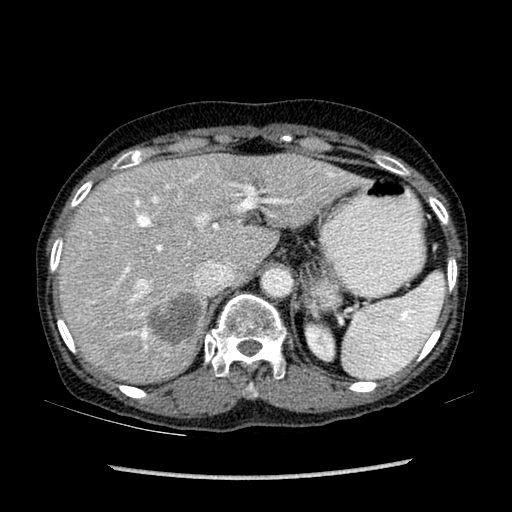

CT scan slice; Abdomen

<segmentation>
  <liver><box>59,154,368,383</box></liver>
  <hepatic_lesion><box>146,292,203,343</box></hepatic_lesion>
  <kidney><box>306,328,332,359</box></kidney>
</segmentation>